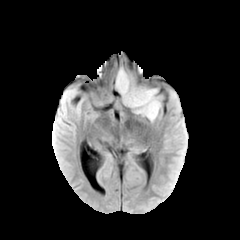
FLAIR magnetic resonance.
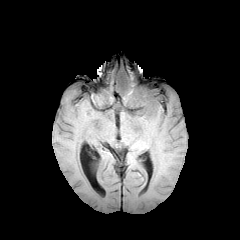
T1-weighted MR.
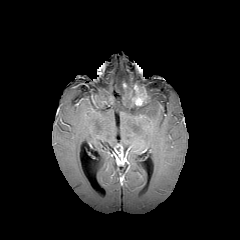
Post-contrast T1-weighted MR.
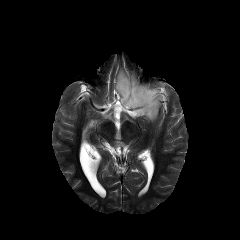
T2-weighted MRI.
Head.
<segmentation>
  <edema>[x1=115, y1=68, x2=134, y2=86], [x1=142, y1=93, x2=161, y2=120], [x1=115, y1=101, x2=127, y2=109]</edema>
  <enhancing_tumor>[x1=130, y1=85, x2=149, y2=105]</enhancing_tumor>
  <non-enhancing_tumor_core>[x1=116, y1=76, x2=157, y2=115]</non-enhancing_tumor_core>
</segmentation>